MR image | Slice index 85

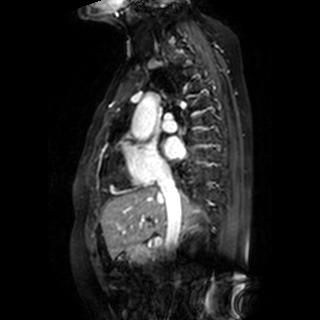 left atrium: 163,136,184,158